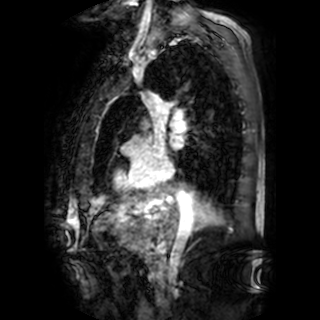
MR; Cardiac

<segmentation>
  <left_atrium>171,136,183,148</left_atrium>
</segmentation>